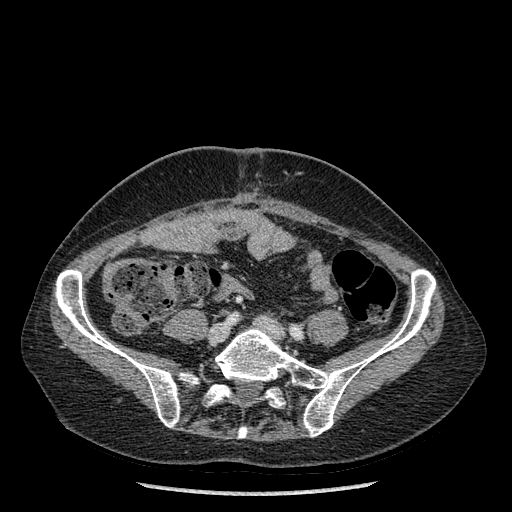 Image size 512x512 | CT slice
6 bone regions are bounded by [x1=263, y1=388, x2=285, y2=407], [x1=206, y1=384, x2=232, y2=405], [x1=179, y1=373, x2=198, y2=385], [x1=238, y1=426, x2=247, y2=438], [x1=215, y1=269, x2=435, y2=436], [x1=55, y1=269, x2=180, y2=427].